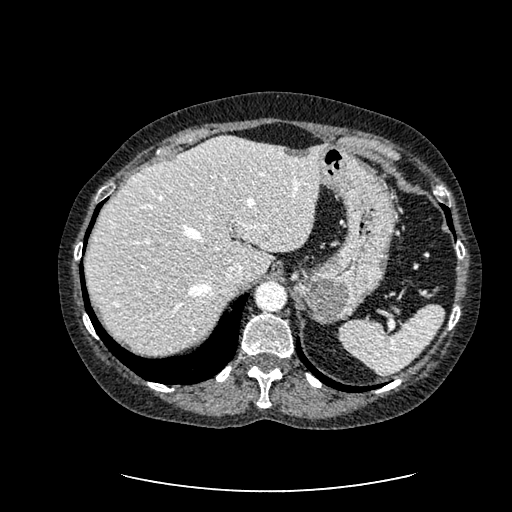

CT slice

liver: 85,136,326,352 | liver lesion: 283,147,310,157